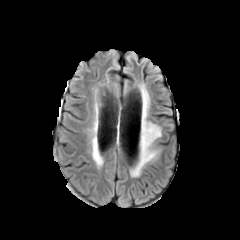
FLAIR MRI.
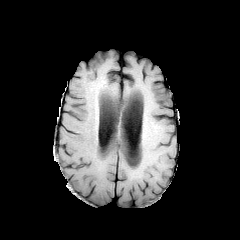
T1-weighted MR of the same slice.
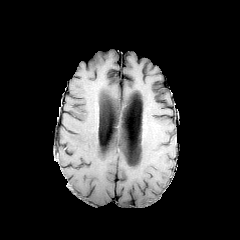
Post-contrast T1-weighted MR image.
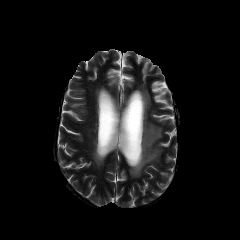
Same slice, T2-weighted MR image.
Brain
Segmented structures:
• edema: region(132, 86, 161, 176)